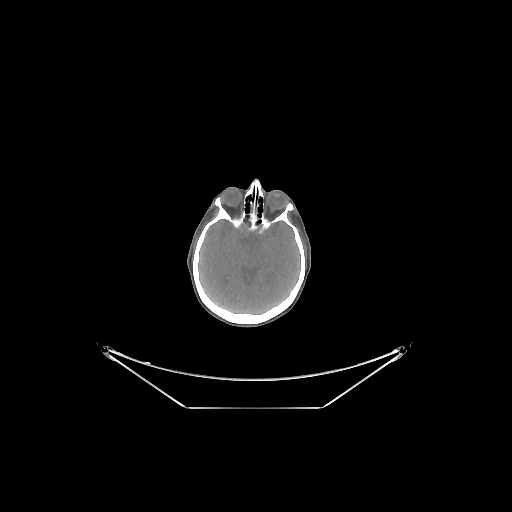

CT scan slice. Brain — left=198, top=219, right=300, bottom=314.
Bone — left=245, top=181, right=263, bottom=207; left=193, top=197, right=304, bottom=323.